MR image; 32x49 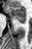
Posterior hippocampus = bbox=[20, 22, 24, 23].
Anterior hippocampus = bbox=[8, 6, 25, 21].